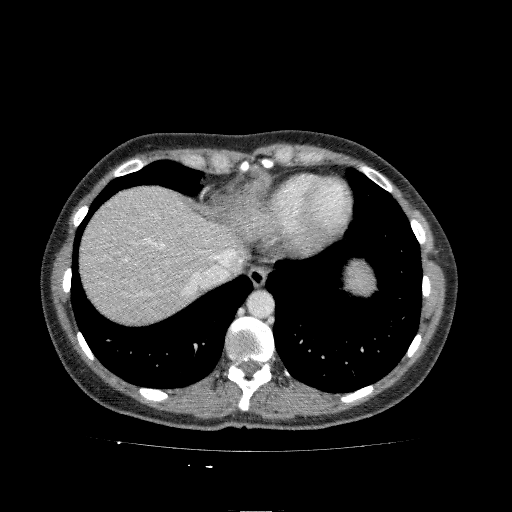

CT scan slice
Liver — box(80, 186, 271, 322).